FLAIR MR.
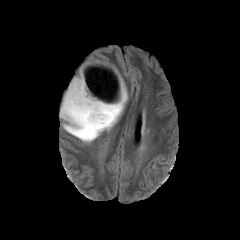
T1-weighted magnetic resonance.
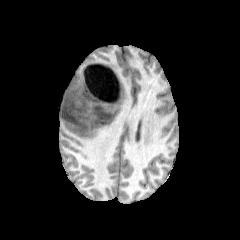
Post-contrast T1-weighted MRI.
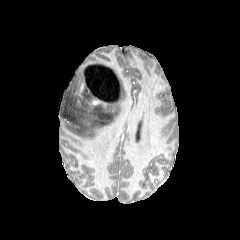
T2-weighted magnetic resonance.
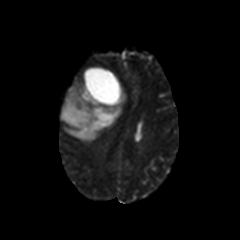
Head.
Edema: bounding box box(60, 72, 127, 143).
Non-enhancing tumor core: bounding box box(62, 106, 81, 125); box(94, 107, 110, 123); box(80, 84, 110, 105).